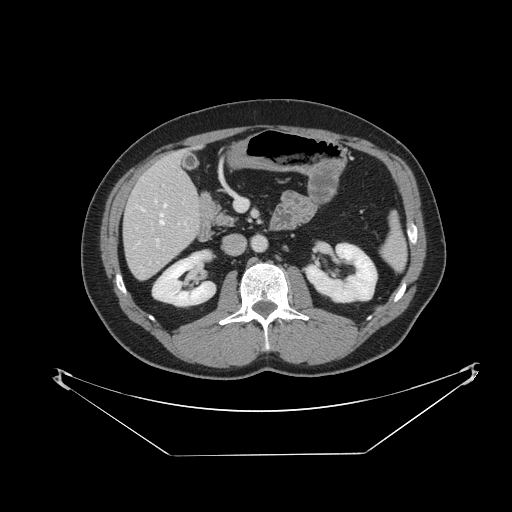

CT image; 512x512
Spleen at (x1=381, y1=213, x2=406, y2=269).